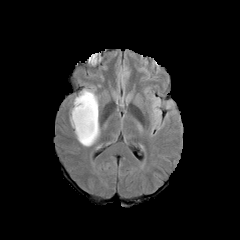
FLAIR MR image.
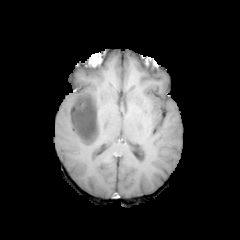
T1-weighted magnetic resonance.
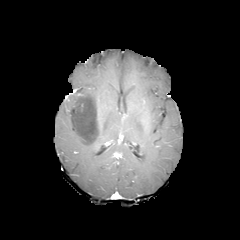
Same slice, post-contrast T1-weighted MRI.
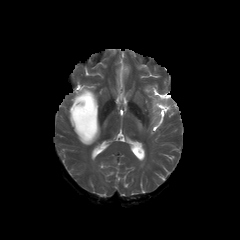
T2-weighted MRI.
Brain
Non-enhancing tumor core: bounding box [70, 92, 97, 141].
Edema: bounding box [148, 94, 163, 126], [69, 96, 79, 109], [69, 86, 99, 146].